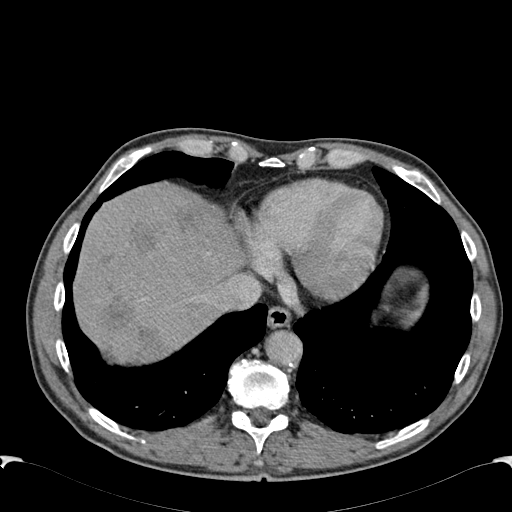
CT; Liver
5 hepatic lesion regions are located at region(140, 328, 160, 347); region(102, 256, 109, 262); region(106, 303, 131, 327); region(131, 223, 159, 249); region(178, 210, 200, 228). The liver is located at region(74, 182, 245, 361).